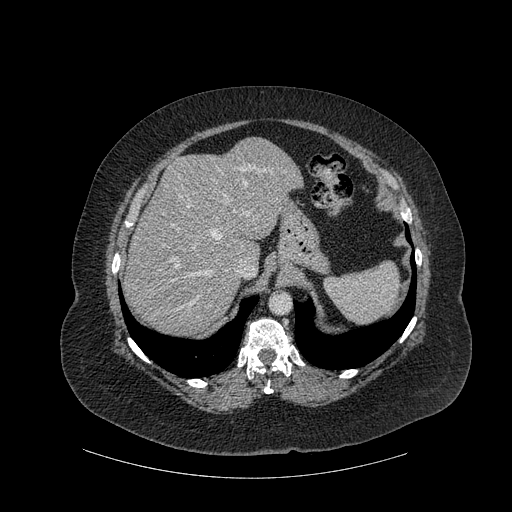
Abdomen. CT scan slice.
Bone at (x1=128, y1=338, x2=149, y2=362), (x1=264, y1=380, x2=272, y2=393), (x1=188, y1=379, x2=206, y2=387), (x1=400, y1=317, x2=416, y2=342), (x1=238, y1=319, x2=304, y2=378), (x1=415, y1=249, x2=421, y2=265), (x1=112, y1=253, x2=120, y2=272), (x1=340, y1=369, x2=357, y2=378), (x1=401, y1=209, x2=411, y2=222).
Liver at (x1=125, y1=137, x2=299, y2=336).
Lung at (x1=405, y1=229, x2=410, y2=242), (x1=120, y1=293, x2=258, y2=377), (x1=294, y1=255, x2=416, y2=369).